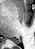

35x49. Medial temporal lobe. MR.

Posterior hippocampus — [10,38,20,43].